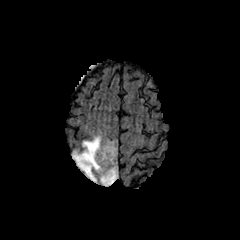
FLAIR MR.
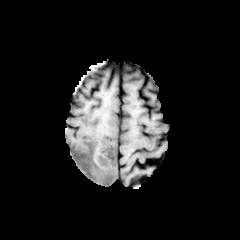
T1-weighted MR image.
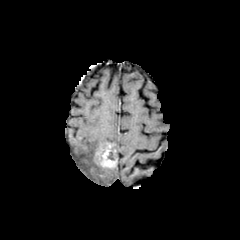
Post-contrast T1-weighted magnetic resonance of the same slice.
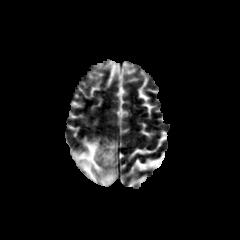
T2-weighted MR image.
Head.
Enhancing tumor at box=[95, 142, 116, 177].
Edema at box=[72, 136, 118, 186].